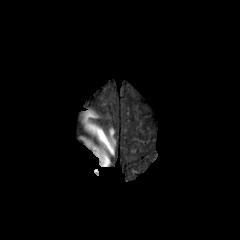
FLAIR MR image.
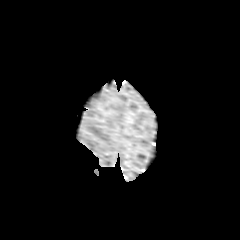
T1-weighted MR of the same slice.
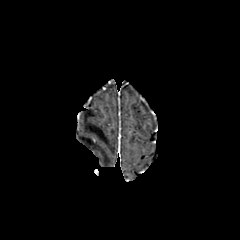
Post-contrast T1-weighted MR image of the same slice.
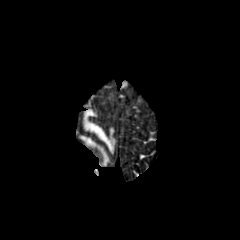
T2-weighted MR image of the same slice.
Brain
The edema is bounded by (left=81, top=110, right=115, bottom=166).